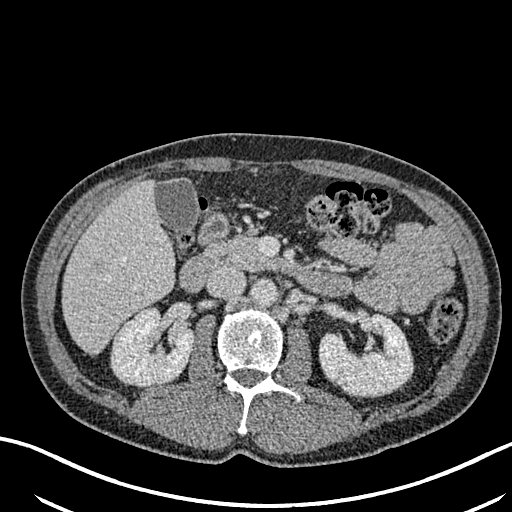
Liver. CT. 512x512 px.
<segmentation>
  <hepatic_lesion>90:259:103:271</hepatic_lesion>
  <kidney>112:309:193:385, 320:312:412:395</kidney>
  <liver>64:180:175:353</liver>
</segmentation>